Field of view 240 mm wide, 1.00 mm slice spacing.
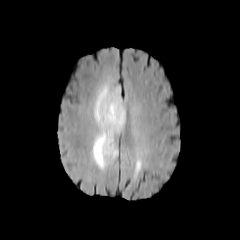
FLAIR MR image.
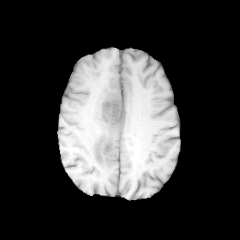
T1-weighted MR.
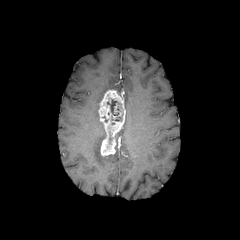
Post-contrast T1-weighted MR image of the same slice.
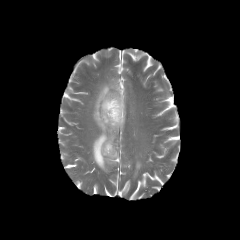
T2-weighted magnetic resonance.
The enhancing tumor is bounded by 98, 90, 125, 156. The non-enhancing tumor core is bounded by 107, 99, 120, 115. The edema is located at 92, 83, 122, 171.